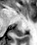 Magnetic resonance, Medial temporal lobe

Posterior hippocampus — (14,29,25,36).